CT; Slice index 84; Abdomen 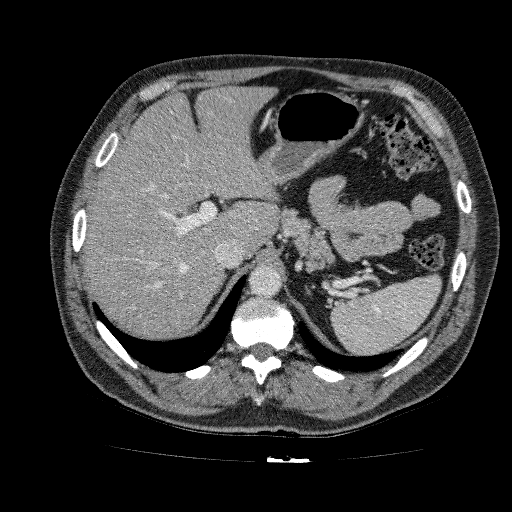
{
  "liver": [
    "x1=85, y1=85, x2=278, y2=339"
  ]
}